512x512 px. Computed tomography.
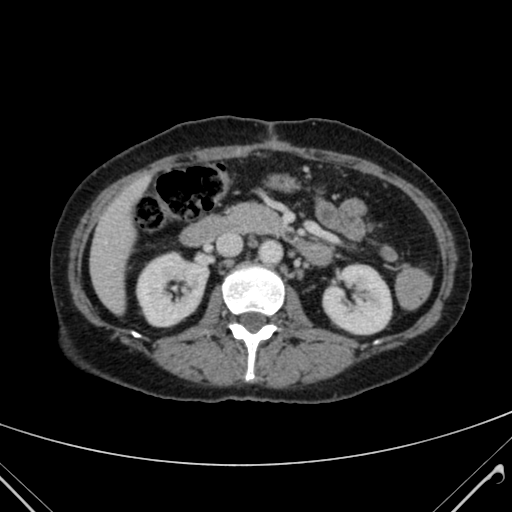
The liver is located at <box>90,180,143,308</box>. 2 kidney regions are located at <box>324,266,390,333</box>, <box>138,254,207,325</box>.